Image size 240x240; Slice index 88
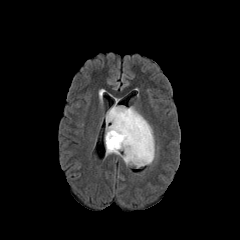
FLAIR MRI.
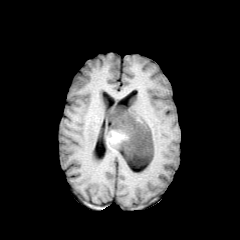
T1-weighted MR image.
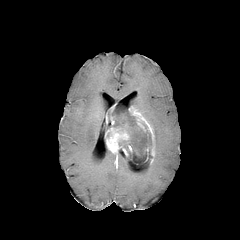
Post-contrast T1-weighted magnetic resonance of the same slice.
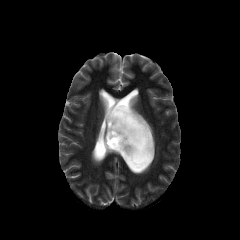
T2-weighted magnetic resonance.
{"edema": ["box=[118, 151, 151, 168]", "box=[152, 137, 157, 159]"], "non-enhancing_tumor_core": ["box=[107, 105, 152, 167]"], "enhancing_tumor": ["box=[105, 112, 132, 156]", "box=[128, 106, 154, 156]"]}